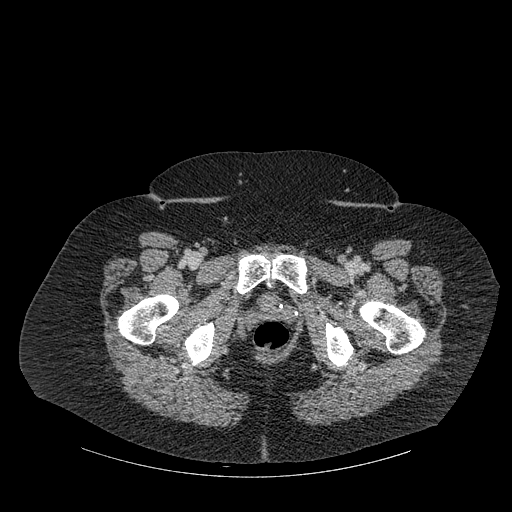
CT image
5 bone regions appear at {"x1": 360, "y1": 301, "x2": 424, "y2": 353}, {"x1": 185, "y1": 322, "x2": 214, "y2": 365}, {"x1": 118, "y1": 294, "x2": 178, "y2": 344}, {"x1": 326, "y1": 323, "x2": 353, "y2": 366}, {"x1": 236, "y1": 255, "x2": 307, "y2": 293}.